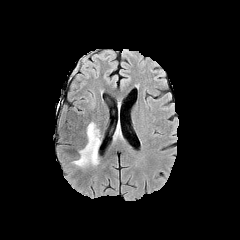
FLAIR magnetic resonance.
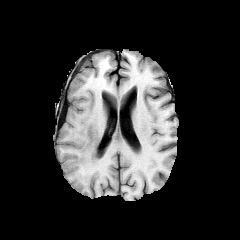
T1-weighted MR of the same slice.
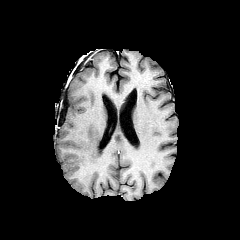
Post-contrast T1-weighted MRI.
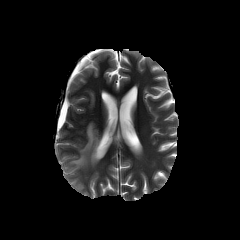
Same slice, T2-weighted magnetic resonance.
240x240 px, Brain
Segmented structures:
• edema: <bbox>72, 122, 101, 168</bbox>